FLAIR MRI.
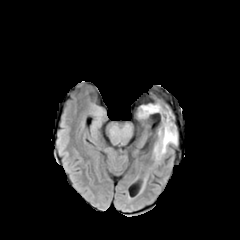
T1-weighted MRI.
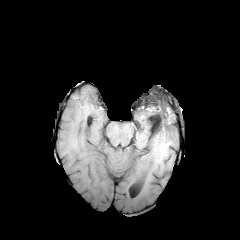
Post-contrast T1-weighted MR image.
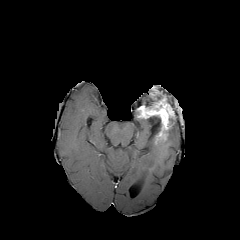
T2-weighted MR.
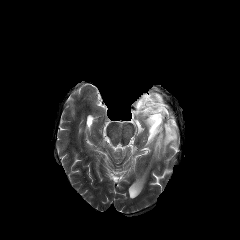
Head
The enhancing tumor is at 138,100,173,141. The edema is at 153,124,177,161. The non-enhancing tumor core appears at 148,114,161,133.